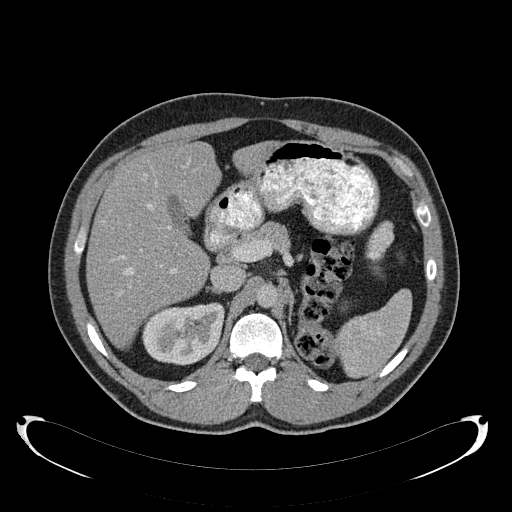 Liver | 512x512 | CT

kidney:
  - <box>143,303,223,364</box>
liver:
  - <box>235,143,273,174</box>
  - <box>87,143,219,346</box>